Slice 47/96. Computed tomography. Image size 512x512. 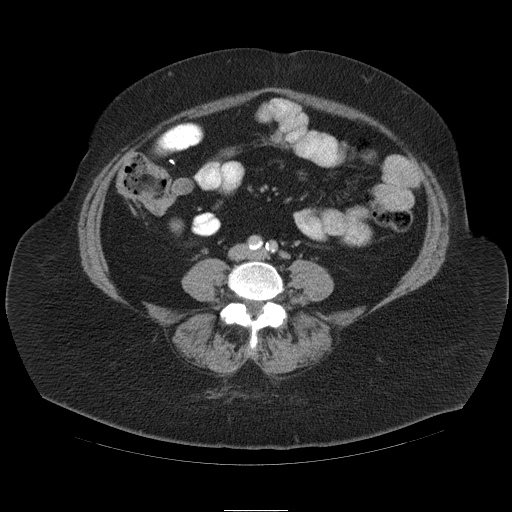 Findings:
- colon tumor: [x1=117, y1=154, x2=174, y2=216]